CT scan slice 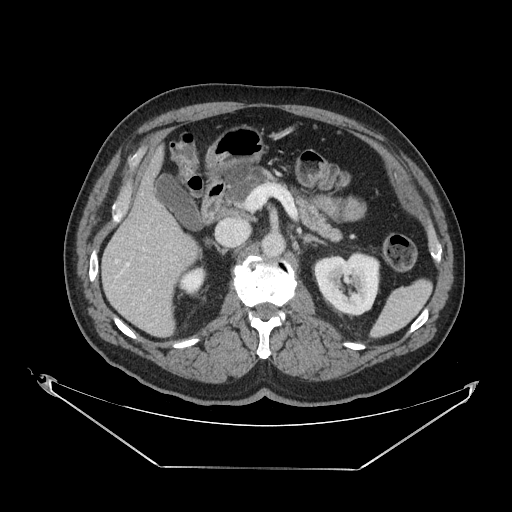 pancreatic_tumor:
  - bbox(228, 166, 262, 201)
pancreas:
  - bbox(222, 161, 344, 242)